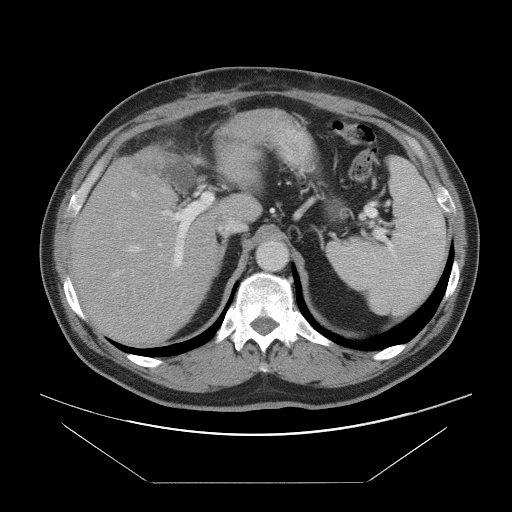 CT image | Abdomen | 512x512 px
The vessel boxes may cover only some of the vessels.
Liver tumor = (130, 153, 160, 178).
Hepatic vessel = (163, 210, 170, 214), (160, 255, 161, 256), (131, 191, 136, 195), (173, 262, 175, 264), (219, 226, 220, 229), (178, 256, 182, 265).